240x240 px
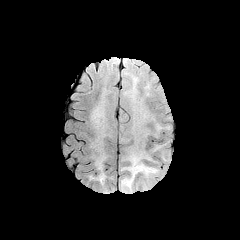
FLAIR magnetic resonance.
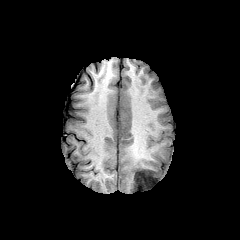
Same slice, T1-weighted MRI.
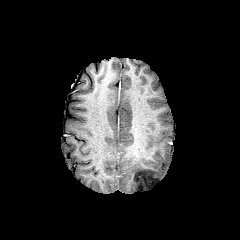
Same slice, post-contrast T1-weighted magnetic resonance.
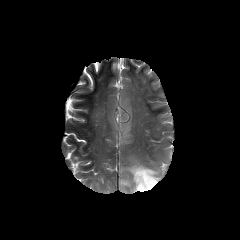
T2-weighted MRI of the same slice.
Annotated regions:
- non-enhancing tumor core: (left=134, top=168, right=158, bottom=187)
- edema: (left=121, top=155, right=158, bottom=191)